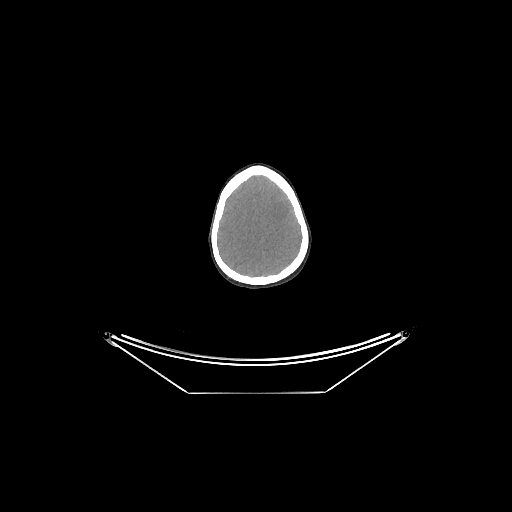 Head, Computed tomography, 512x512
Brain: 217, 175, 302, 277.